Slice index 94; Head
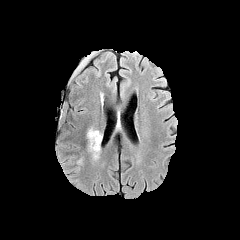
FLAIR MR.
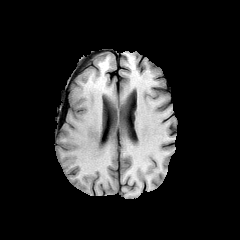
T1-weighted MR of the same slice.
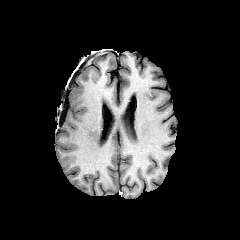
Post-contrast T1-weighted magnetic resonance of the same slice.
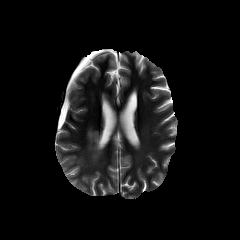
T2-weighted MRI.
The edema lies within box(87, 127, 101, 159).